FLAIR MRI.
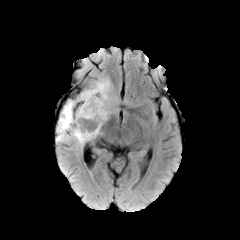
T1-weighted MR image.
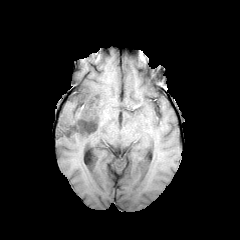
Post-contrast T1-weighted MR image.
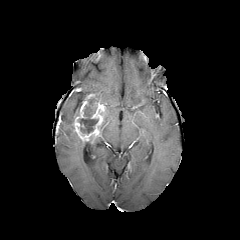
T2-weighted MR.
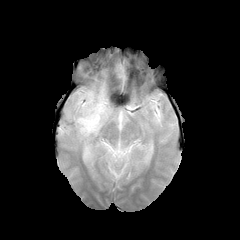
Enhancing tumor: bounding box left=73, top=94, right=105, bottom=141.
Edema: bounding box left=57, top=78, right=113, bottom=151.
Non-enhancing tumor core: bounding box left=79, top=105, right=98, bottom=133.